FLAIR MR image.
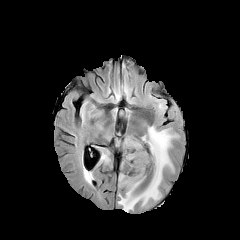
T1-weighted MRI.
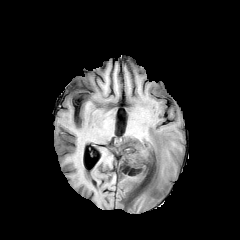
Post-contrast T1-weighted magnetic resonance.
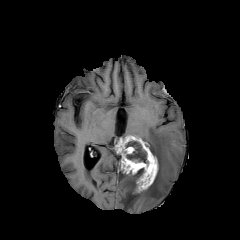
T2-weighted MR.
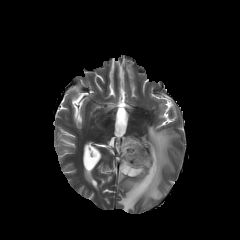
Head
Findings:
• edema: [x1=84, y1=171, x2=93, y2=182], [x1=118, y1=125, x2=175, y2=212], [x1=132, y1=144, x2=147, y2=157]
• non-enhancing tumor core: [x1=128, y1=154, x2=147, y2=163], [x1=125, y1=138, x2=155, y2=155], [x1=124, y1=195, x2=136, y2=205], [x1=127, y1=168, x2=146, y2=185]
• enhancing tumor: [x1=121, y1=152, x2=157, y2=189], [x1=116, y1=136, x2=134, y2=155]